FLAIR MR image.
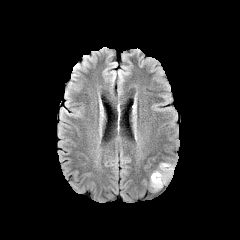
T1-weighted magnetic resonance.
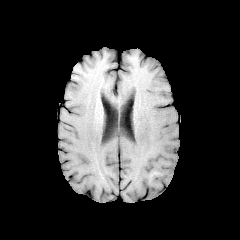
Post-contrast T1-weighted magnetic resonance.
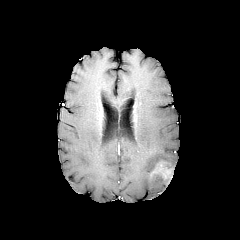
T2-weighted MR.
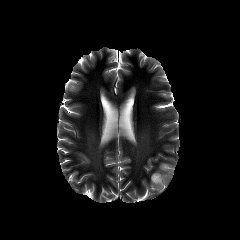
240x240 px
The edema is bounded by {"x1": 150, "y1": 163, "x2": 174, "y2": 191}.